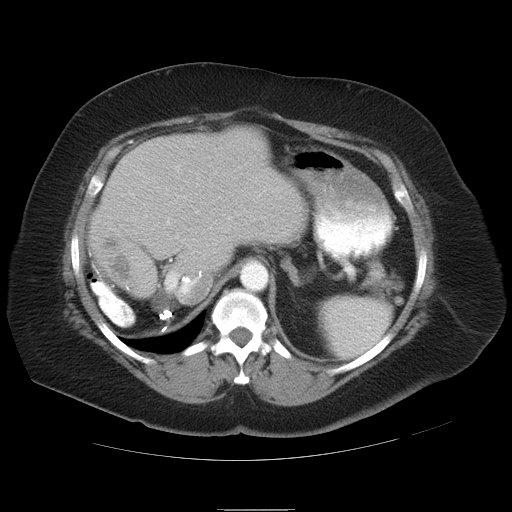
CT image
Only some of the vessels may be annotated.
Liver tumor = left=99, top=235, right=133, bottom=284.
Hepatic vessel = left=166, top=218, right=169, bottom=224; left=166, top=271, right=196, bottom=295.